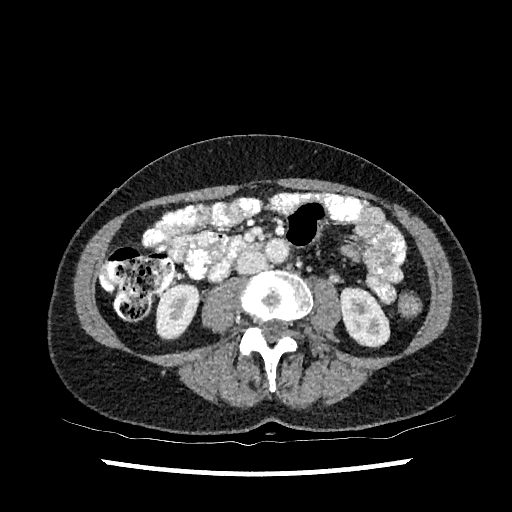

Abdomen; CT scan slice

{"kidney": ["<box>157,285,198,337</box>", "<box>341,289,389,345</box>"]}